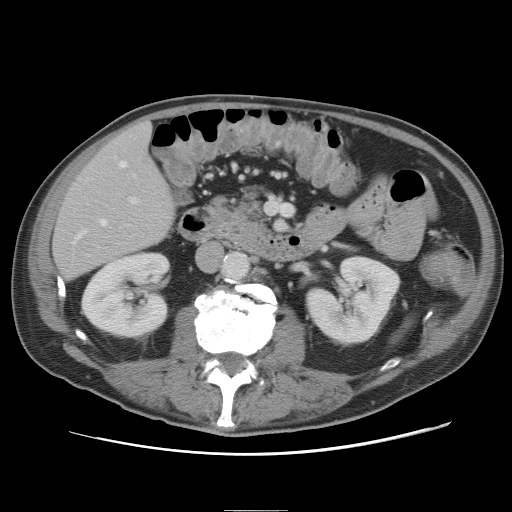 CT scan slice; Abdomen
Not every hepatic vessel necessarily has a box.
{
  "hepatic_vessel": [
    "l=101, t=220, r=106, b=225",
    "l=121, t=163, r=126, b=167",
    "l=145, t=123, r=150, b=130",
    "l=131, t=198, r=137, b=203",
    "l=134, t=175, r=135, b=176",
    "l=73, t=230, r=86, b=243"
  ]
}